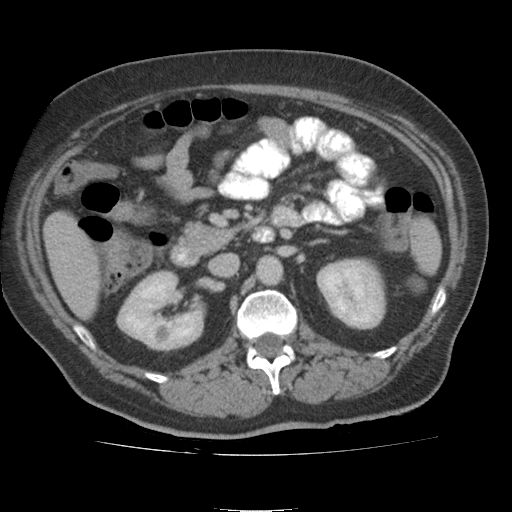 Image size 512x512 | CT scan slice

kidney:
  - <bbox>118, 273, 202, 346</bbox>
  - <bbox>321, 261, 382, 322</bbox>
liver:
  - <bbox>45, 214, 100, 313</bbox>